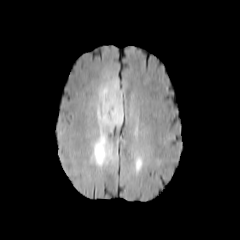
FLAIR MR image.
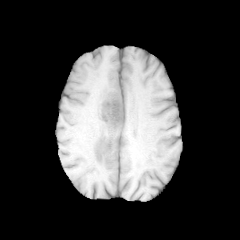
T1-weighted MR.
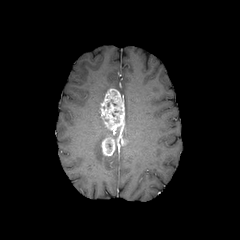
Post-contrast T1-weighted magnetic resonance.
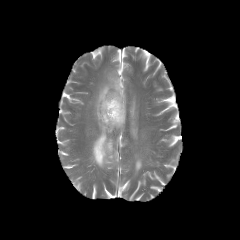
T2-weighted MR image.
Brain.
2 edema regions are located at {"x1": 135, "y1": 158, "x2": 142, "y2": 168}, {"x1": 92, "y1": 80, "x2": 120, "y2": 166}. The enhancing tumor is bounded by {"x1": 99, "y1": 89, "x2": 125, "y2": 155}.